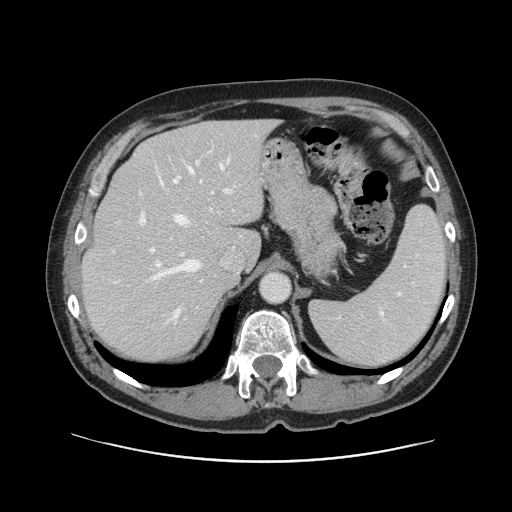
CT image
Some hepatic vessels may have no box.
The top 15 hepatic vessel regions (of 17) are bounded by box(175, 215, 187, 224); box(153, 260, 199, 279); box(227, 157, 229, 161); box(158, 174, 162, 184); box(180, 253, 183, 254); box(188, 166, 192, 173); box(169, 309, 179, 321); box(139, 212, 145, 224); box(200, 179, 201, 181); box(195, 160, 199, 164); box(155, 261, 160, 265); box(220, 164, 223, 168); box(150, 248, 153, 251); box(224, 189, 230, 193); box(174, 176, 180, 183).